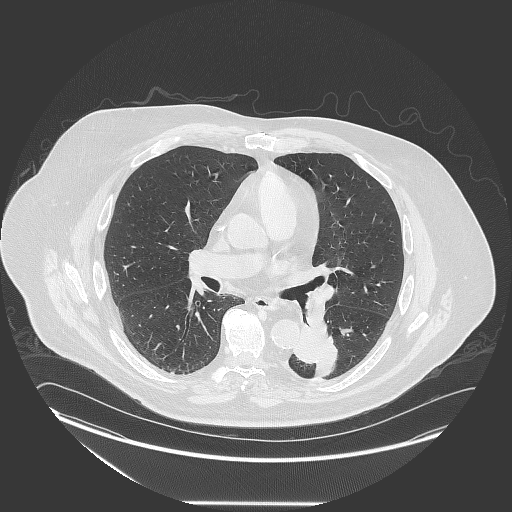 CT scan slice

lung tumor: (293, 322, 338, 378)